Slice 135 of 228; CT; Chest; Field of view 400x400 mm
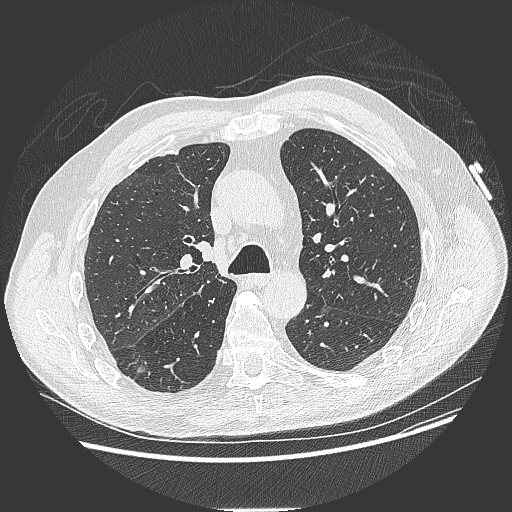
<segmentation>
  <lung_tumor>(x1=133, y1=364, x2=145, y2=373)</lung_tumor>
</segmentation>